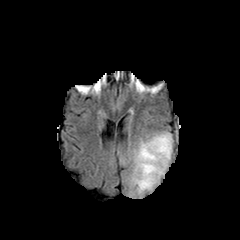
FLAIR MR image.
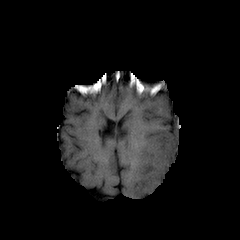
T1-weighted MRI.
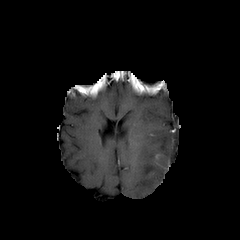
Post-contrast T1-weighted magnetic resonance.
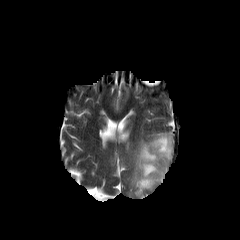
T2-weighted MR.
edema: 129 131 173 196